Computed tomography; Slice index 65; Abdomen; 512x512
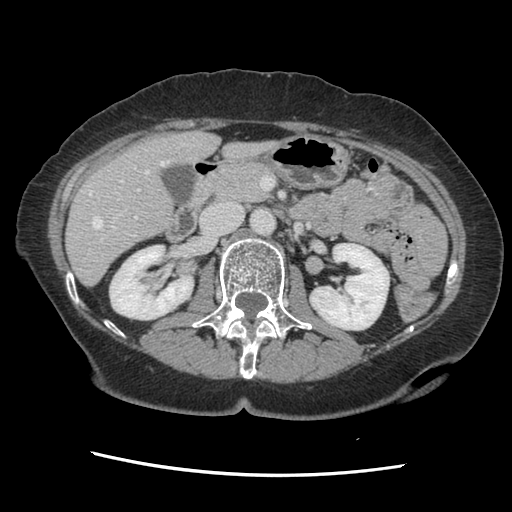

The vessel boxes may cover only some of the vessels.
Findings:
- hepatic vessel: <box>160,160,168,165</box>, <box>120,179,122,181</box>, <box>89,190,92,194</box>, <box>112,213,120,218</box>, <box>93,217,102,228</box>, <box>145,170,148,173</box>, <box>100,239,102,241</box>, <box>135,217,137,218</box>, <box>137,189,139,191</box>